Image size 512x512 | CT scan slice

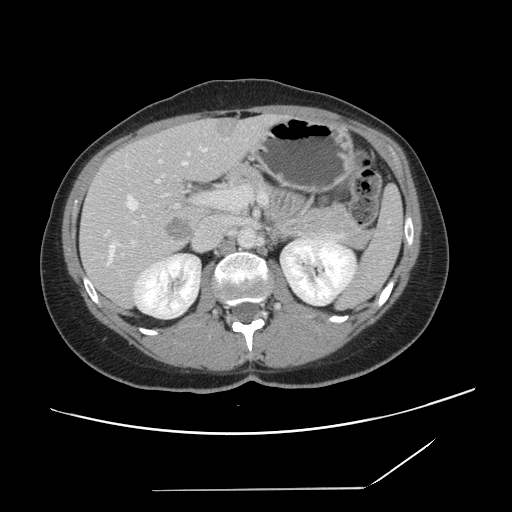

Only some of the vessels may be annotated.
Segmented structures:
* hepatic vessel: [x1=159, y1=160, x2=161, y2=162], [x1=104, y1=230, x2=109, y2=236], [x1=187, y1=152, x2=189, y2=154], [x1=130, y1=240, x2=134, y2=245], [x1=183, y1=162, x2=186, y2=164], [x1=107, y1=243, x2=119, y2=264], [x1=122, y1=253, x2=123, y2=255], [x1=174, y1=204, x2=178, y2=208], [x1=142, y1=215, x2=144, y2=217], [x1=162, y1=174, x2=163, y2=176], [x1=161, y1=194, x2=168, y2=196], [x1=127, y1=195, x2=136, y2=209], [x1=156, y1=180, x2=159, y2=182], [x1=200, y1=147, x2=205, y2=150]
* liver tumor: [x1=164, y1=219, x2=193, y2=241]